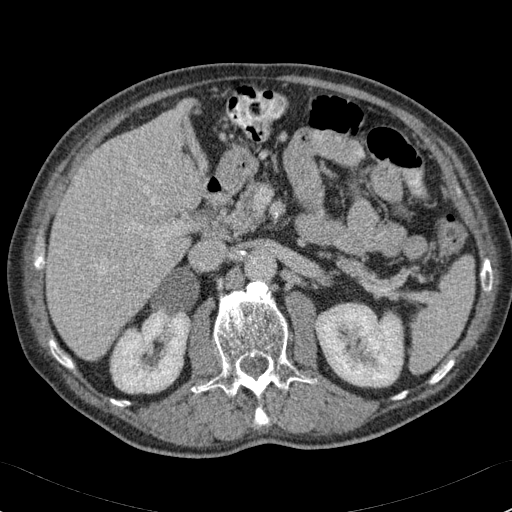
Computed tomography

Segmented structures:
* liver: x1=46, y1=101, x2=198, y2=357; x1=197, y1=151, x2=203, y2=164
* kidney: x1=315, y1=303, x2=403, y2=386; x1=111, y1=311, x2=189, y2=392